Slice index 102. Image width 240 mm. Brain.
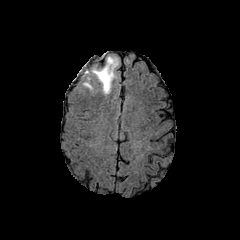
FLAIR MRI.
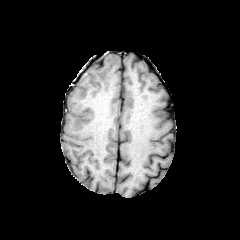
T1-weighted MRI.
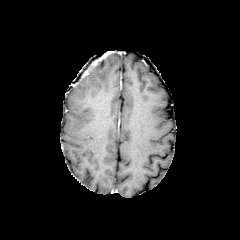
Post-contrast T1-weighted MR image.
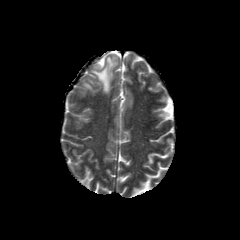
T2-weighted magnetic resonance of the same slice.
{"edema": ["left=82, top=54, right=119, bottom=93"]}